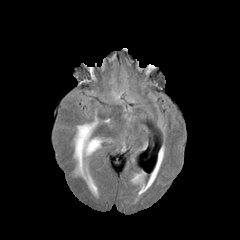
FLAIR MR image.
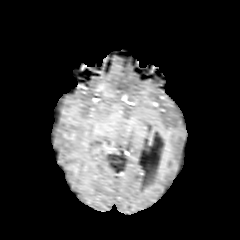
T1-weighted MR.
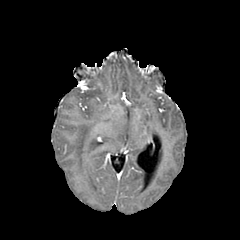
Post-contrast T1-weighted MR image.
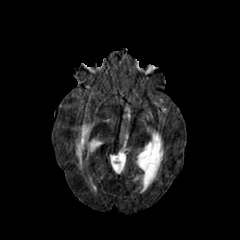
T2-weighted MRI.
240x240. Head.
Segmented structures:
• edema: 85, 139, 100, 154; 88, 176, 96, 193; 75, 122, 97, 173